Field of view 400 mm wide, 0.80 mm slice spacing. CT scan slice. Slice 406/771. Abdomen. 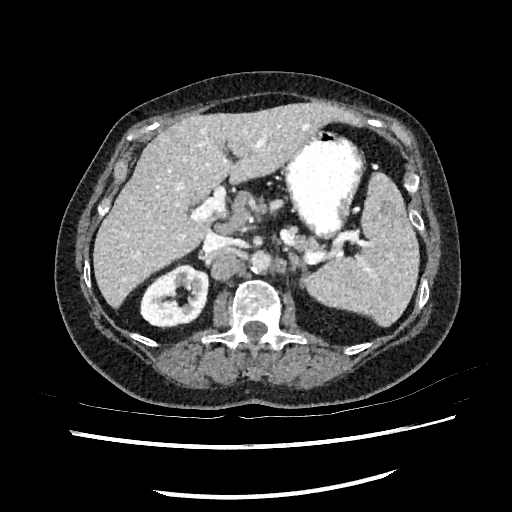
Segmented structures:
* liver: x1=94 y1=103 x2=363 y2=308
* kidney: x1=141 y1=266 x2=207 y2=325